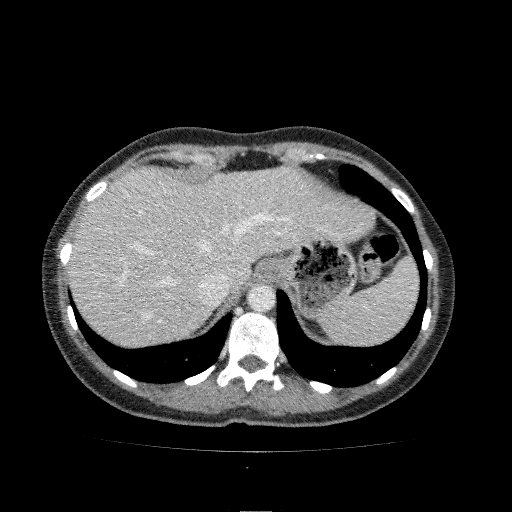
CT image
liver: box(69, 166, 373, 345)